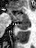
Medial temporal lobe, MRI

The posterior hippocampus is located at x1=17, y1=22, x2=28, y2=29. The anterior hippocampus is located at x1=8, y1=9, x2=28, y2=21.